Field of view 240 mm wide, 1.00 mm slice spacing. Brain.
FLAIR MR image.
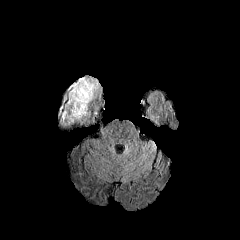
T1-weighted MRI.
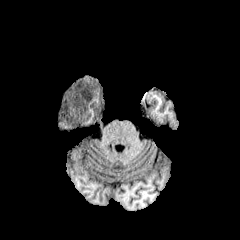
Post-contrast T1-weighted MR image.
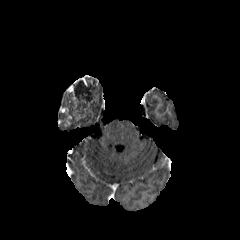
T2-weighted MR image.
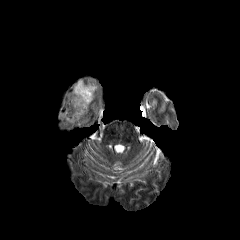
Annotated regions:
• non-enhancing tumor core: (left=58, top=76, right=102, bottom=129)